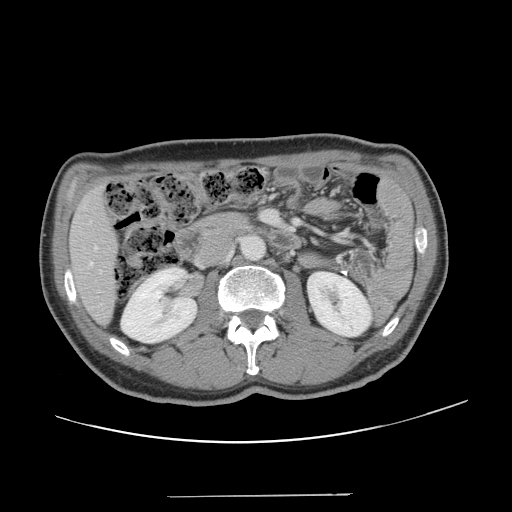

Liver; CT slice
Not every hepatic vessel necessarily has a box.
2 hepatic vessel regions are located at 94, 246, 96, 249; 90, 262, 92, 265.